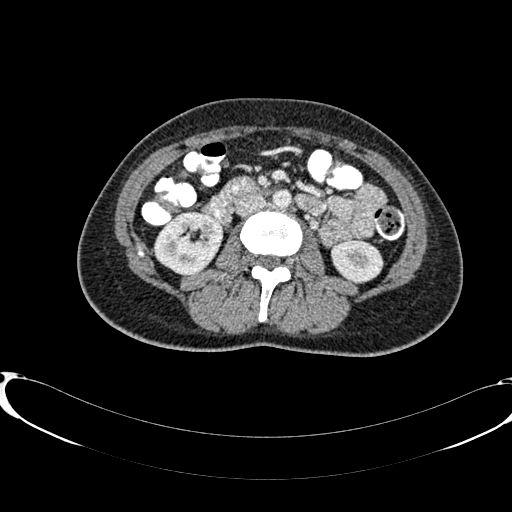 Abdomen | Computed tomography

Kidney at region(332, 241, 381, 280); region(155, 213, 221, 273).